Head
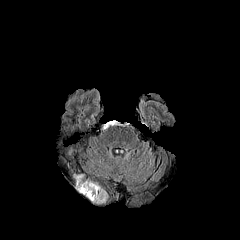
FLAIR MR.
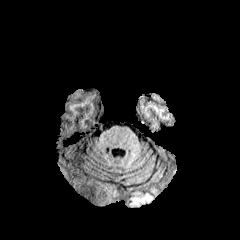
T1-weighted MR of the same slice.
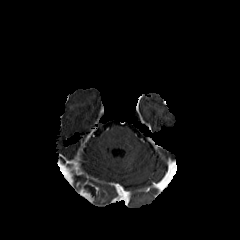
Post-contrast T1-weighted MR.
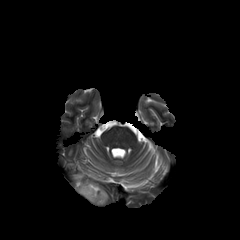
Same slice, T2-weighted magnetic resonance.
enhancing_tumor:
  - box=[77, 185, 93, 203]
non-enhancing_tumor_core:
  - box=[83, 179, 108, 205]
  - box=[75, 178, 84, 191]